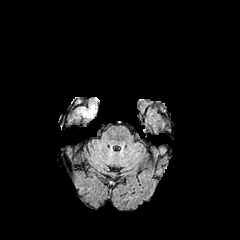
FLAIR MR image.
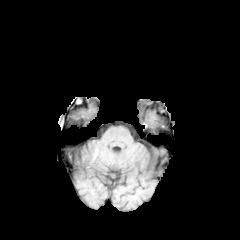
T1-weighted MR of the same slice.
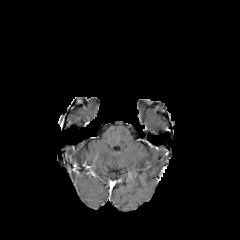
Post-contrast T1-weighted magnetic resonance.
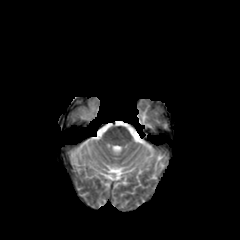
T2-weighted magnetic resonance.
240x240 px
The edema is bounded by {"x1": 82, "y1": 107, "x2": 95, "y2": 117}.